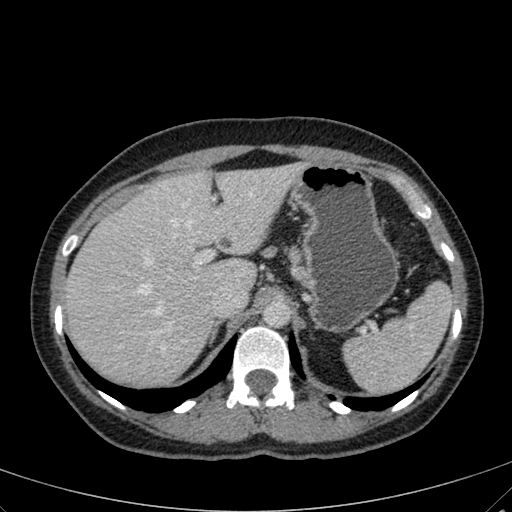 CT image

Findings:
- hepatic lesion: [219, 237, 231, 247]
- liver: [64, 163, 306, 384]